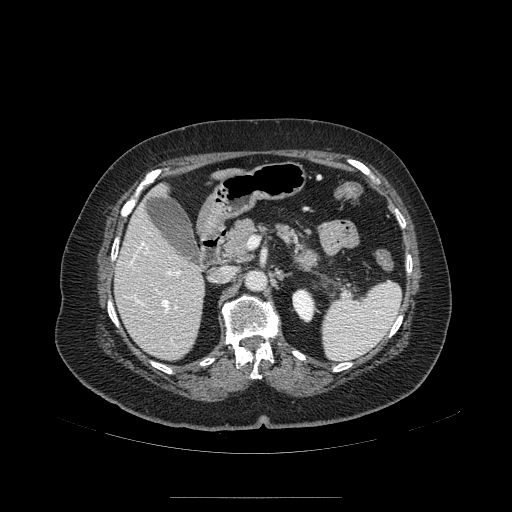
512x512, CT

Annotated regions:
• pancreas: region(223, 218, 320, 273)